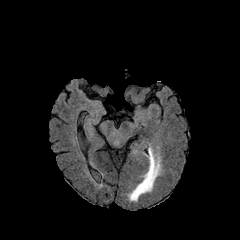
FLAIR MR.
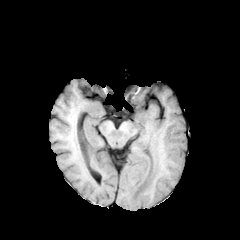
T1-weighted magnetic resonance.
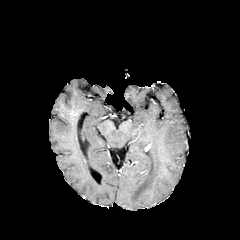
Post-contrast T1-weighted MR of the same slice.
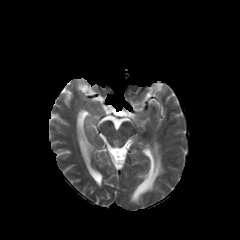
T2-weighted MRI.
edema: [130, 148, 161, 202]